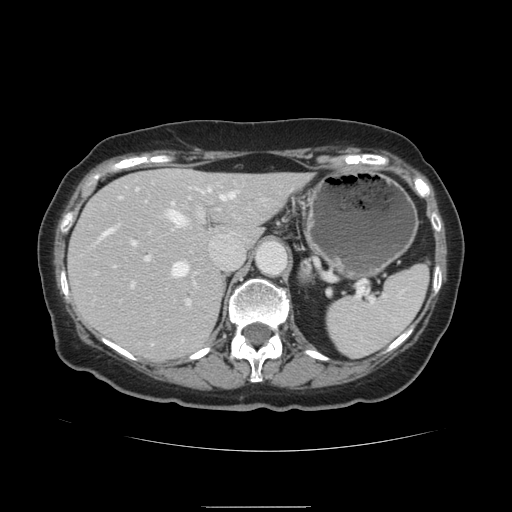
Liver | Image size 512x512 | CT
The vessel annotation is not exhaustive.
11 hepatic vessel regions are bounded by rect(189, 186, 192, 188); rect(186, 299, 189, 304); rect(144, 257, 148, 260); rect(171, 262, 187, 277); rect(131, 282, 133, 286); rect(197, 209, 200, 216); rect(98, 228, 114, 240); rect(164, 210, 185, 225); rect(220, 192, 234, 200); rect(131, 242, 135, 245); rect(198, 187, 209, 192).